FLAIR MR image.
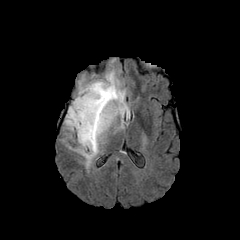
T1-weighted MR image.
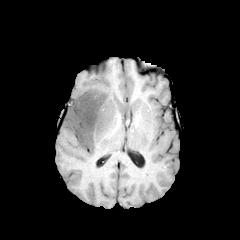
Post-contrast T1-weighted magnetic resonance.
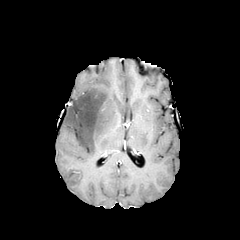
T2-weighted MR.
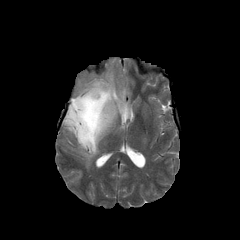
Brain
<segmentation>
  <edema>l=64, t=69, r=130, b=165</edema>
  <non-enhancing_tumor_core>l=69, t=90, r=105, b=143</non-enhancing_tumor_core>
</segmentation>